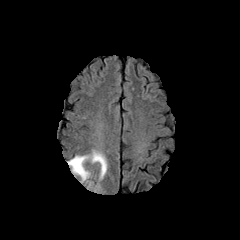
FLAIR MR.
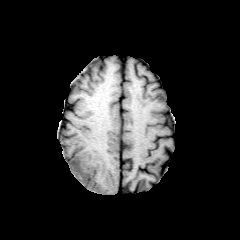
T1-weighted MR.
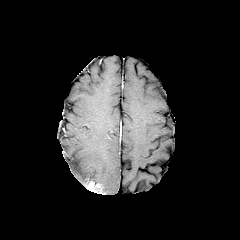
Post-contrast T1-weighted MRI.
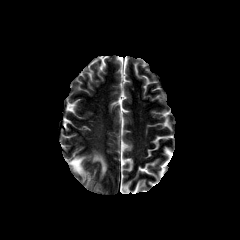
T2-weighted MR image of the same slice.
Brain, Image size 240x240
Enhancing tumor = {"x1": 85, "y1": 174, "x2": 101, "y2": 192}.
Edema = {"x1": 67, "y1": 149, "x2": 107, "y2": 182}.